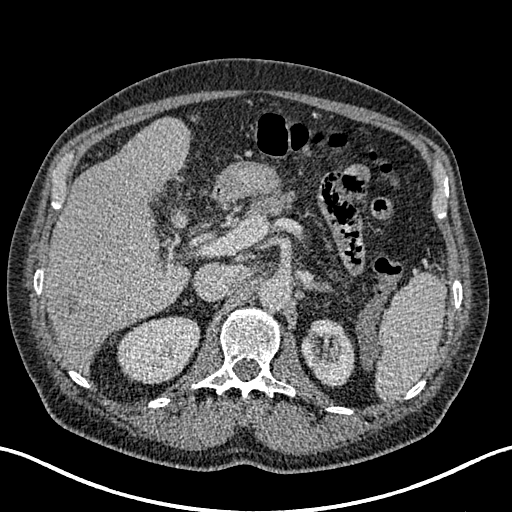 CT slice
Findings:
* liver: (x1=46, y1=118, x2=190, y2=372)
* focal liver lesion: (x1=58, y1=291, x2=81, y2=322)
* kidney: (x1=119, y1=318, x2=198, y2=382), (x1=302, y1=321, x2=353, y2=385)